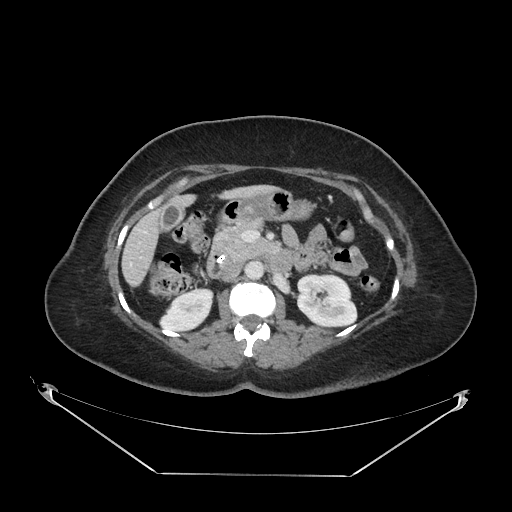

CT scan slice
Segmented structures:
• pancreas: (left=214, top=217, right=269, bottom=260)